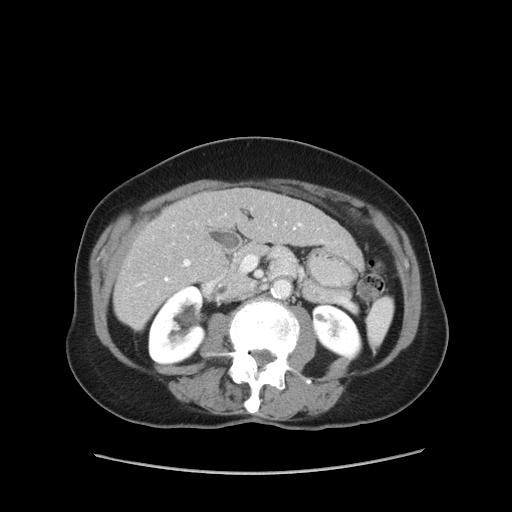
CT image. Image size 512x512.
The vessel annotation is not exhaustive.
Hepatic vessel — bbox(297, 223, 301, 226); bbox(183, 259, 190, 266); bbox(165, 277, 167, 280); bbox(225, 213, 226, 215); bbox(136, 282, 142, 286).